Slice 114/155; 240x240
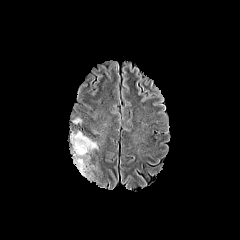
FLAIR magnetic resonance.
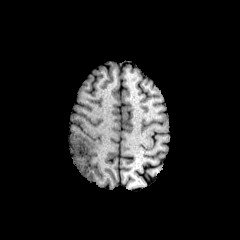
T1-weighted MR image.
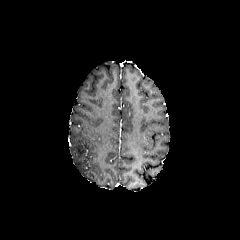
Post-contrast T1-weighted magnetic resonance.
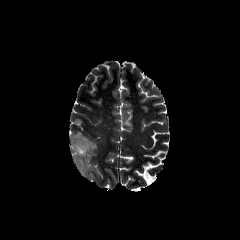
Same slice, T2-weighted MR.
{
  "edema": [
    "<bbox>71, 131, 97, 176</bbox>"
  ]
}